240x240 px, Slice 128 of 155, Head
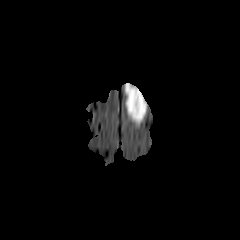
FLAIR MRI.
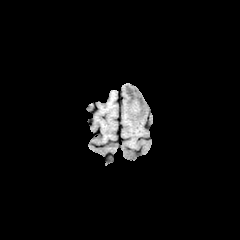
T1-weighted MR.
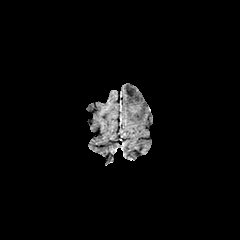
Post-contrast T1-weighted MR.
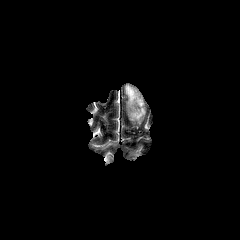
T2-weighted MR image.
Annotated regions:
• edema: 124:83:146:127